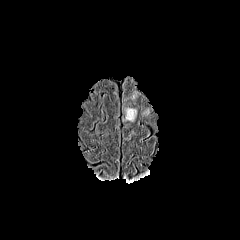
FLAIR MR image.
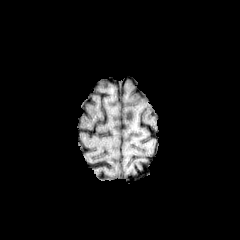
T1-weighted magnetic resonance of the same slice.
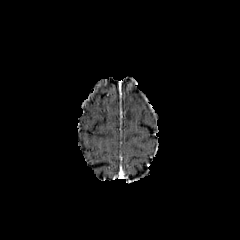
Post-contrast T1-weighted MR of the same slice.
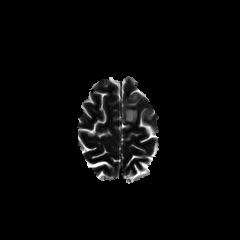
T2-weighted MR image of the same slice.
Head
{
  "edema": [
    "<bbox>125, 107, 137, 120</bbox>"
  ]
}